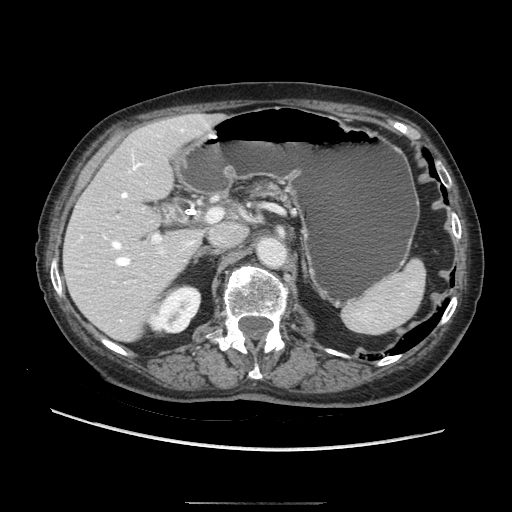 CT scan slice
Pancreas = <box>244,181,291,203</box>.